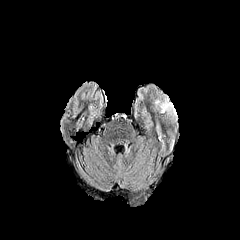
FLAIR MRI.
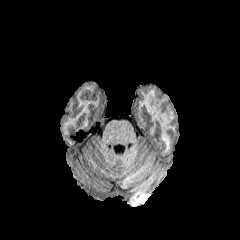
T1-weighted MR.
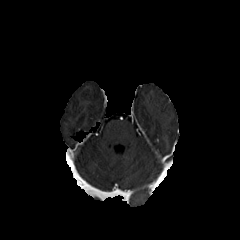
Post-contrast T1-weighted MR.
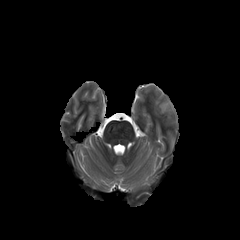
T2-weighted MRI.
Brain | 240x240
edema: 153:95:177:125